CT | Field of view 408x408 mm | Abdomen
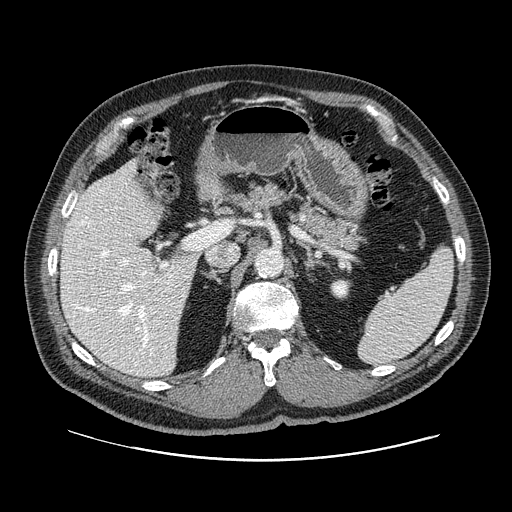
Pancreas: bounding box box=[225, 183, 371, 251].